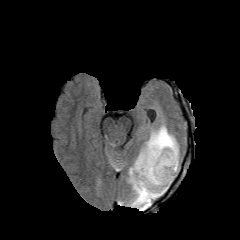
FLAIR MRI.
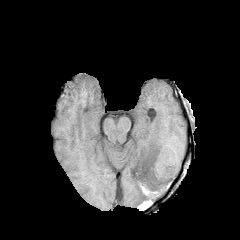
T1-weighted MR image of the same slice.
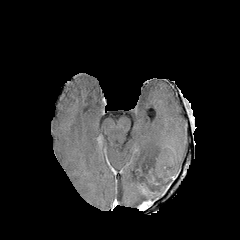
Post-contrast T1-weighted magnetic resonance.
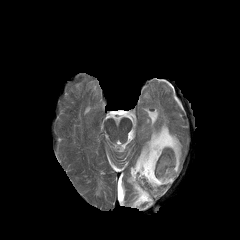
T2-weighted MR.
<segmentation>
  <edema>118 192 124 205, 127 124 181 207</edema>
  <non-enhancing_tumor_core>163 177 171 190</non-enhancing_tumor_core>
</segmentation>